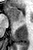 MRI slice | Medial temporal lobe

anterior hippocampus: rect(9, 7, 19, 19)